CT slice, Liver

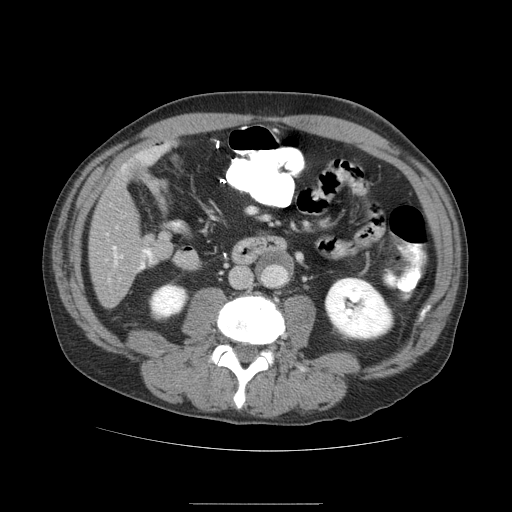
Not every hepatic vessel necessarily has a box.
hepatic vessel: bbox=[113, 246, 122, 264]